CT slice. 512x512. Slice index 165. Liver. Field of view 365x365 mm.
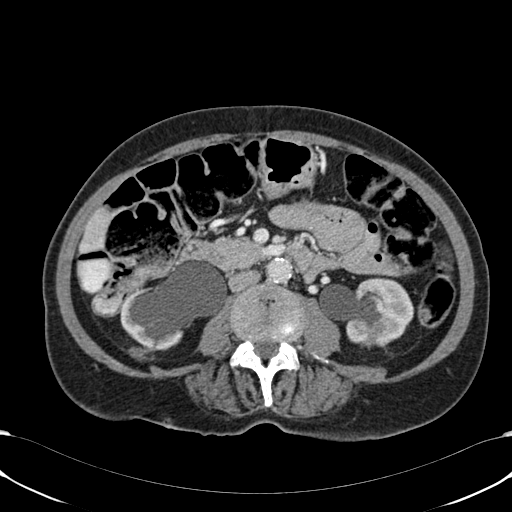
The liver is located at {"x1": 85, "y1": 210, "x2": 107, "y2": 246}. 2 kidney regions appear at {"x1": 119, "y1": 288, "x2": 227, "y2": 349}, {"x1": 347, "y1": 279, "x2": 413, "y2": 345}.